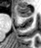

MR. 41x48. Anterior hippocampus at bbox=[15, 6, 32, 16].